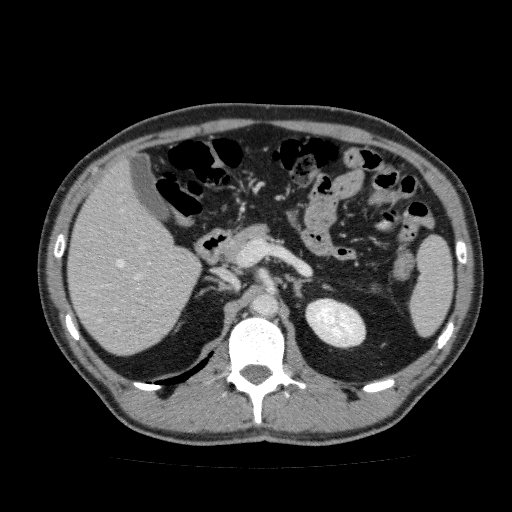 CT scan slice
The liver is located at box=[66, 158, 199, 355]. The kidney appears at box=[306, 299, 364, 346].